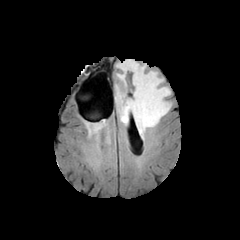
FLAIR magnetic resonance.
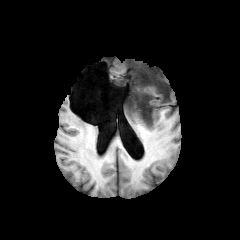
Same slice, T1-weighted MRI.
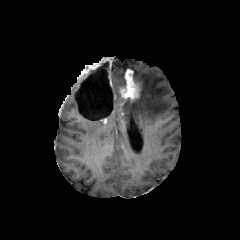
Post-contrast T1-weighted MR image.
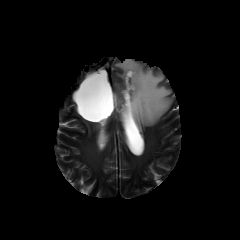
T2-weighted MR image of the same slice.
Brain
The enhancing tumor lies within (118, 69, 139, 101). 2 non-enhancing tumor core regions appear at (114, 90, 139, 120), (133, 73, 145, 98). The edema is located at (116, 60, 171, 139).